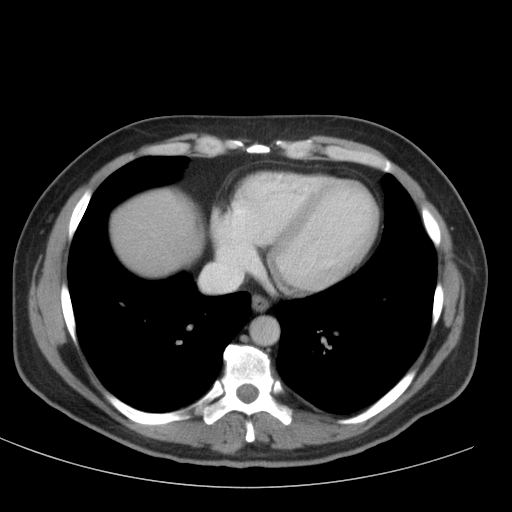

Computed tomography.

The liver is located at 114,191,197,271.